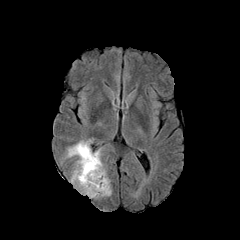
FLAIR magnetic resonance.
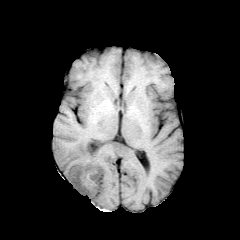
T1-weighted MR.
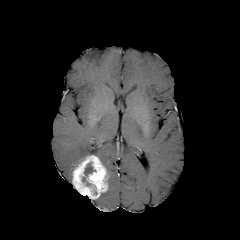
Post-contrast T1-weighted MRI.
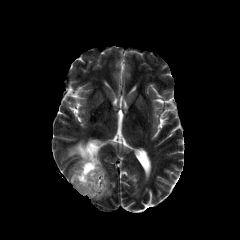
T2-weighted MR image of the same slice.
Segmented structures:
- enhancing tumor: l=71, t=154, r=107, b=199
- edema: l=100, t=179, r=111, b=196; l=66, t=139, r=91, b=164
- non-enhancing tumor core: l=84, t=163, r=93, b=175